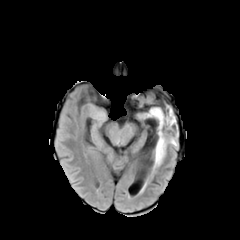
FLAIR magnetic resonance.
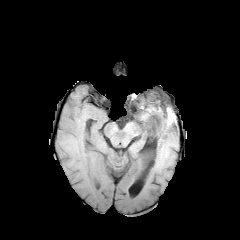
T1-weighted MR image.
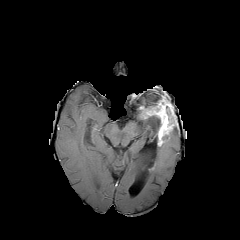
Post-contrast T1-weighted MR image.
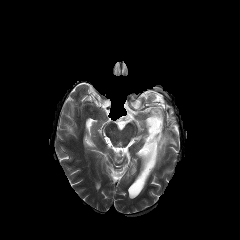
T2-weighted MRI.
The enhancing tumor is located at <bbox>145, 100, 175, 145</bbox>. The non-enhancing tumor core is located at <bbox>152, 116, 160, 156</bbox>. The edema lies within <bbox>151, 128, 178, 172</bbox>.